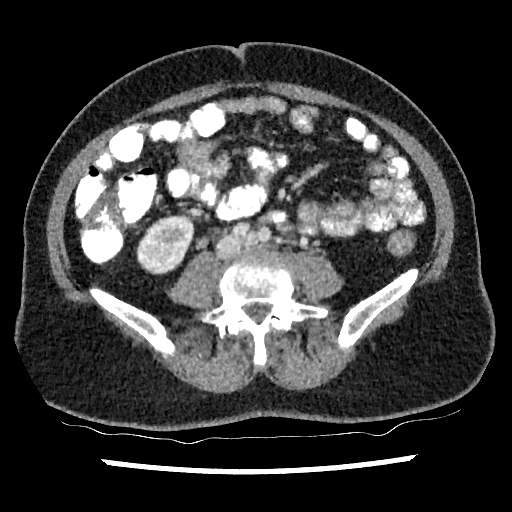
CT scan slice
kidney: (138, 217, 192, 272)